CT image.
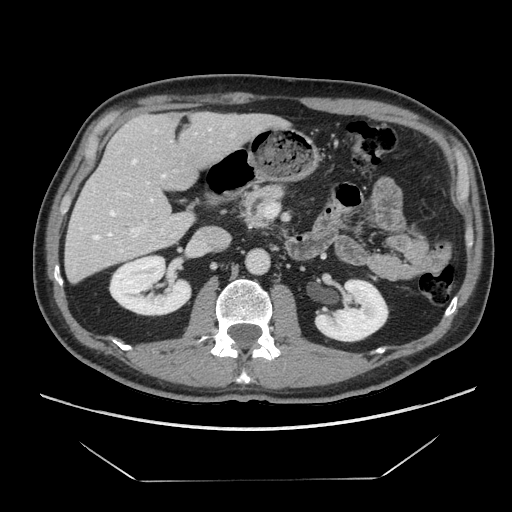

Findings:
- pancreas: 245,185,284,225